CT. 512x512 px.

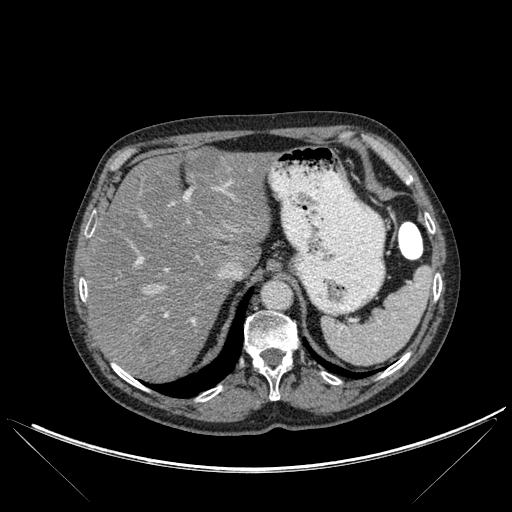

liver: <box>87,147,269,382</box> | lung: <box>148,289,252,397</box>, <box>304,340,373,378</box> | hepatic lesion: <box>189,149,218,173</box>, <box>140,334,158,346</box> | bone: <box>112,363,146,390</box>, <box>197,386,221,401</box>, <box>433,274,441,299</box>, <box>381,353,409,377</box>, <box>321,372,341,384</box>, <box>79,278,87,300</box>, <box>425,213,434,232</box>, <box>402,172,412,183</box>, <box>244,311,297,400</box>